Medial temporal lobe; MR image; Slice 28/34 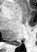

The posterior hippocampus is bounded by left=11, top=41, right=19, bottom=44.